Slice index 9, CT scan slice

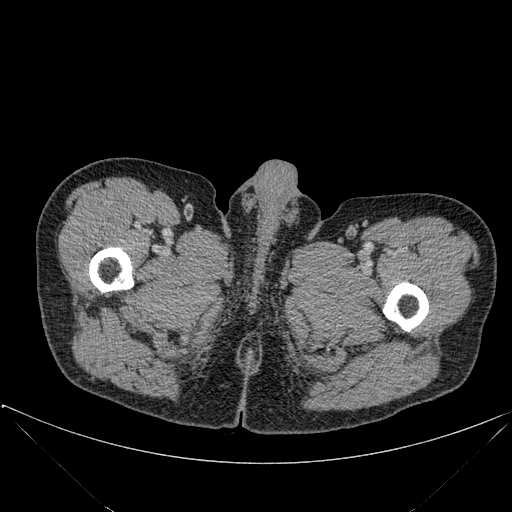
<segmentation>
  <bone>bbox(383, 282, 428, 331); bbox(89, 247, 133, 292)</bone>
</segmentation>